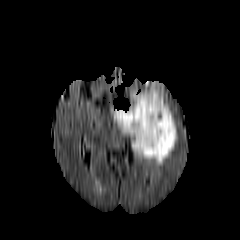
FLAIR magnetic resonance.
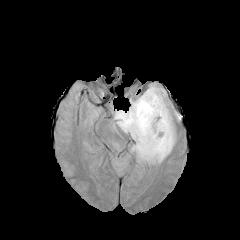
T1-weighted MRI.
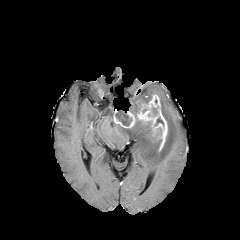
Post-contrast T1-weighted MR.
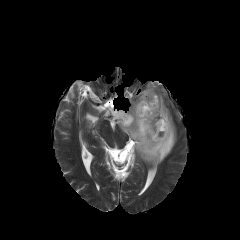
Same slice, T2-weighted magnetic resonance.
Head
enhancing_tumor:
  - 114:94:167:150
edema:
  - 118:84:177:166
non-enhancing_tumor_core:
  - 115:110:132:125
  - 151:128:161:143